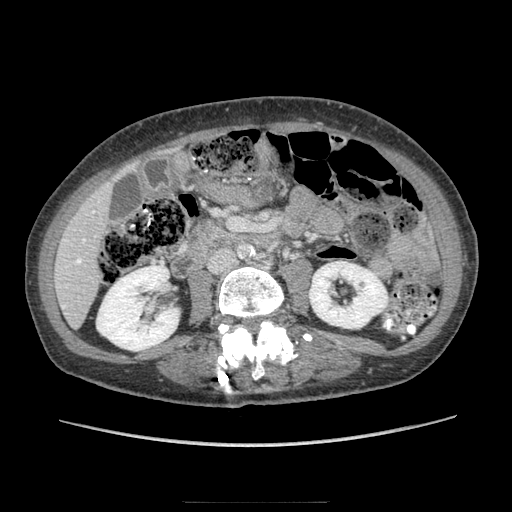
Abdomen | CT

pancreatic_tumor:
  - <box>200,227,215,240</box>
pancreas:
  - <box>188,220,231,258</box>